Slice 120 of 155
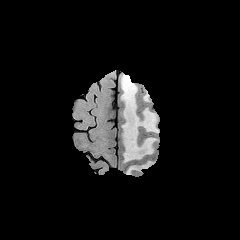
FLAIR MR image.
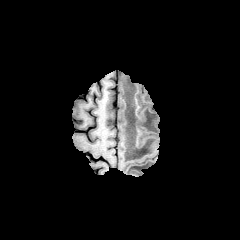
Same slice, T1-weighted MR.
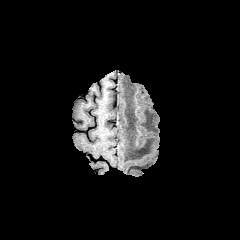
Same slice, post-contrast T1-weighted MR image.
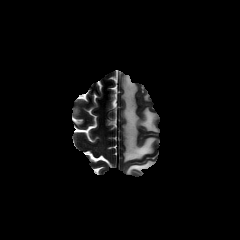
T2-weighted MRI.
Edema at left=121, top=76, right=155, bottom=162; left=127, top=161, right=151, bottom=173.